Brain. Slice index 72.
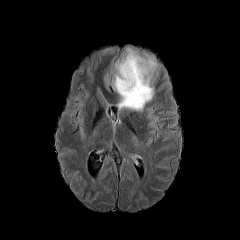
FLAIR magnetic resonance.
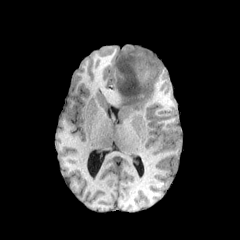
T1-weighted MR image of the same slice.
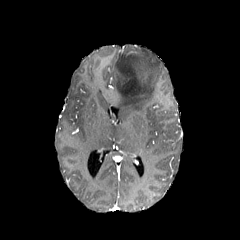
Same slice, post-contrast T1-weighted MR.
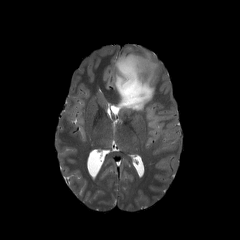
T2-weighted MR image of the same slice.
Edema at l=112, t=54, r=156, b=112.